Image width 240 mm; Brain; Image size 240x240
FLAIR magnetic resonance.
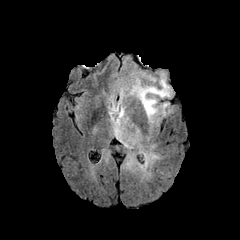
T1-weighted MR image.
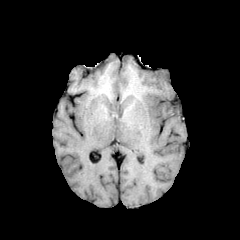
Post-contrast T1-weighted MR.
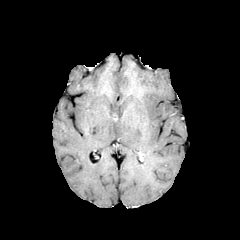
T2-weighted MRI.
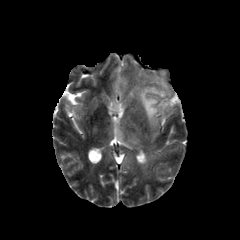
Edema: bbox(114, 106, 124, 116); bbox(127, 72, 174, 124).